512x512; Computed tomography; Liver 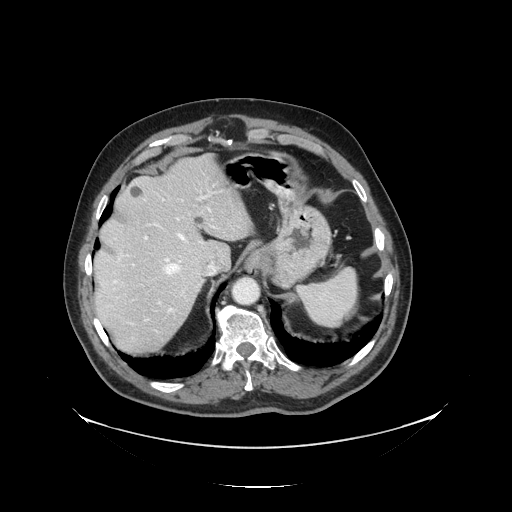

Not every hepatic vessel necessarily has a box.
Annotated regions:
• liver tumor: x1=130 y1=186 x2=141 y2=197
• hepatic vessel: x1=213 y1=227 x2=218 y2=229, x1=208 y1=207 x2=209 y2=210, x1=166 y1=259 x2=169 y2=265, x1=159 y1=302 x2=160 y2=304, x1=145 y1=237 x2=147 y2=239, x1=133 y1=264 x2=134 y2=266, x1=131 y1=323 x2=133 y2=324, x1=145 y1=319 x2=148 y2=321, x1=199 y1=191 x2=210 y2=200, x1=199 y1=280 x2=203 y2=285, x1=178 y1=234 x2=185 y2=240, x1=210 y1=263 x2=213 y2=266, x1=168 y1=308 x2=172 y2=312, x1=118 y1=253 x2=128 y2=262